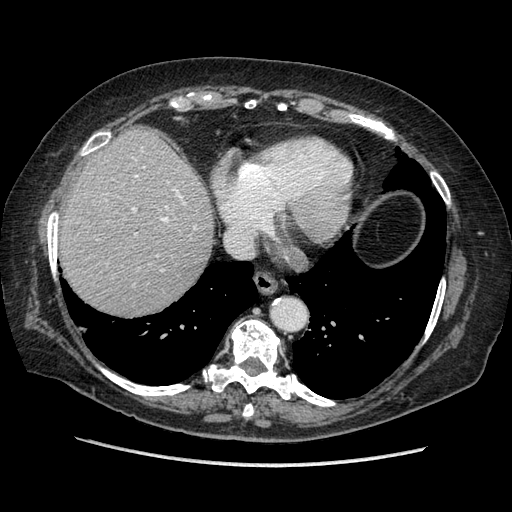
512x512, CT image, Liver
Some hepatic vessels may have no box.
3 hepatic vessel regions appear at region(194, 226, 195, 227); region(162, 218, 167, 220); region(132, 208, 135, 211).